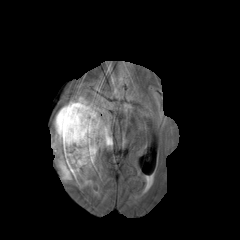
FLAIR MR image.
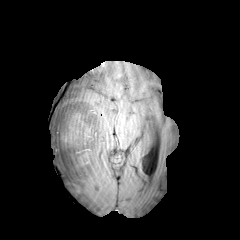
T1-weighted MRI.
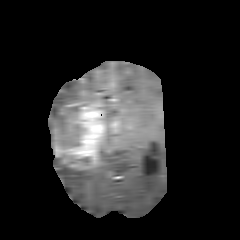
Same slice, post-contrast T1-weighted MR.
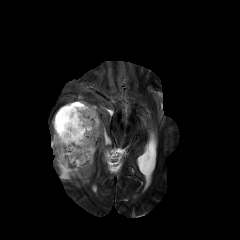
T2-weighted MR.
Head.
Enhancing tumor: l=53, t=101, r=106, b=169.
Non-enhancing tumor core: l=55, t=157, r=68, b=166; l=52, t=106, r=78, b=134.
Edema: l=54, t=158, r=91, b=187; l=51, t=95, r=112, b=148.